CT scan slice. Field of view 700x700 mm.
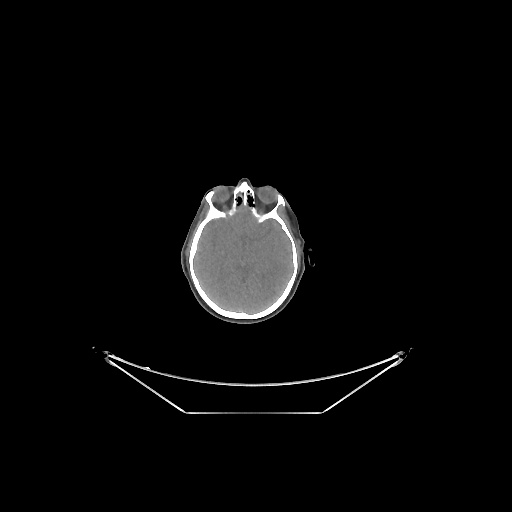 brain: region(193, 203, 293, 314)